FLAIR MR image.
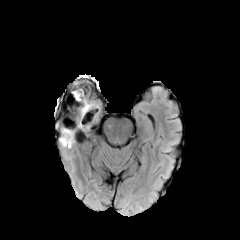
T1-weighted MR.
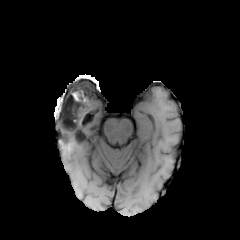
Post-contrast T1-weighted MR.
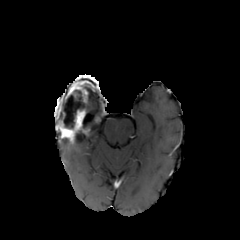
T2-weighted magnetic resonance.
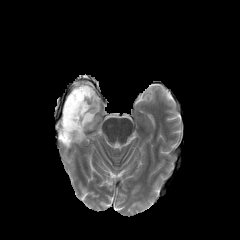
240x240 px; Brain
{"edema": ["x1=60 y1=139 x2=72 y2=147"], "enhancing_tumor": ["x1=56 y1=110 x2=85 y2=140"], "non-enhancing_tumor_core": ["x1=61 y1=102 x2=83 y2=129"]}